Slice 42 of 101, Image size 512x512, Field of view 462x462 mm, CT scan slice

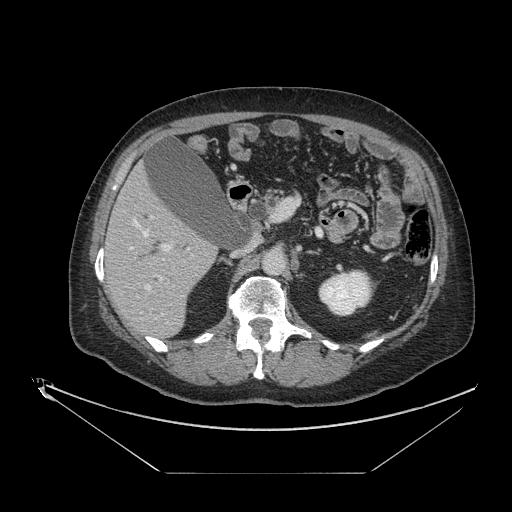
The pancreas appears at <bbox>264, 188, 283, 210</bbox>.